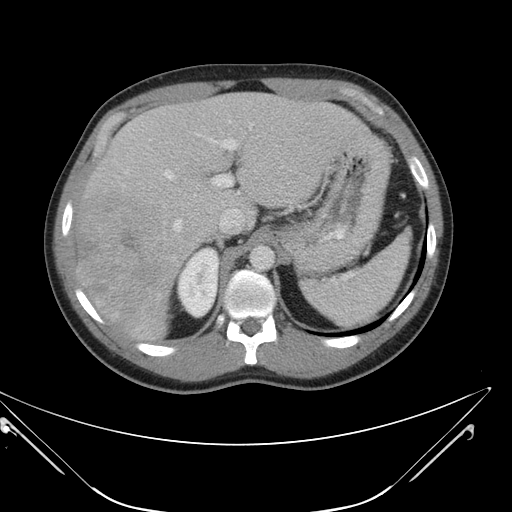 CT scan slice

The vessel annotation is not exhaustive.
<segmentation>
  <liver_tumor>76 197 185 339</liver_tumor>
  <hepatic_vessel>212 175 232 186, 196 133 201 136, 219 208 243 231, 173 220 181 230, 207 137 218 145, 281 166 283 167, 249 123 252 129, 221 139 236 149, 196 187 197 188, 165 170 172 179</hepatic_vessel>
</segmentation>